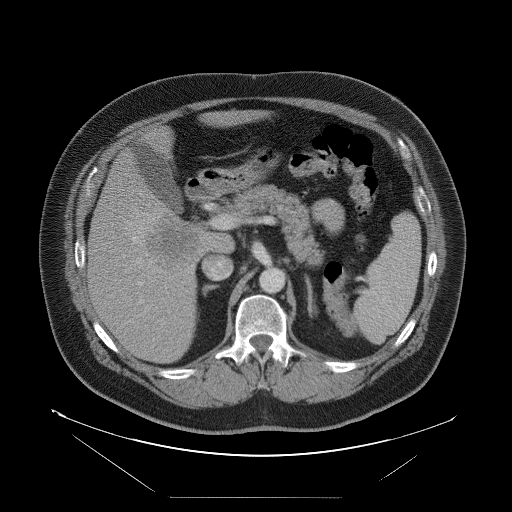
Computed tomography
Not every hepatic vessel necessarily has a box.
The liver tumor is located at 146, 216, 196, 270. 8 hepatic vessel regions are bounded by 165, 285, 166, 287; 136, 260, 141, 262; 139, 300, 142, 302; 138, 282, 142, 285; 160, 270, 161, 272; 142, 235, 143, 236; 149, 260, 152, 265; 133, 237, 137, 242.